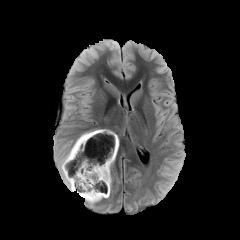
FLAIR MR.
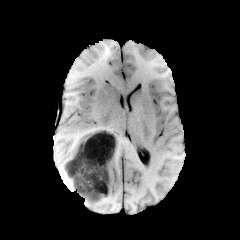
Same slice, T1-weighted magnetic resonance.
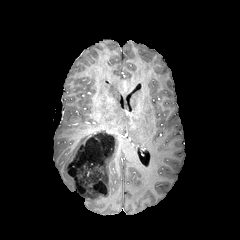
Post-contrast T1-weighted MRI.
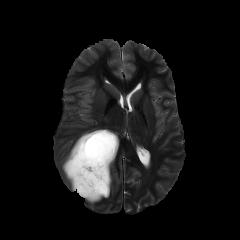
T2-weighted magnetic resonance of the same slice.
Head | 240x240 px
3 edema regions are located at box(80, 192, 109, 203); box(108, 148, 116, 191); box(60, 140, 76, 190). The non-enhancing tumor core appears at box(64, 129, 115, 199).